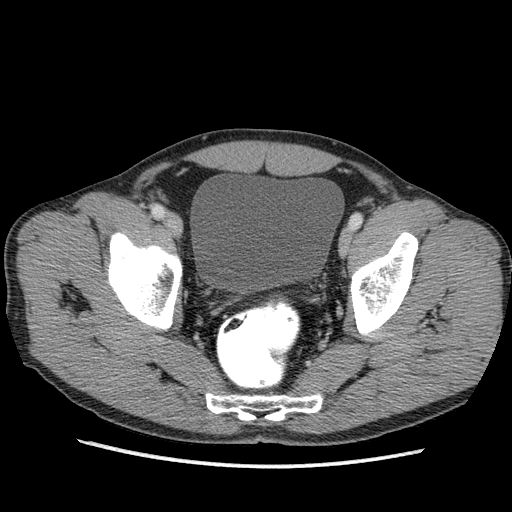 Pelvis; CT scan slice
urinary_bladder:
  - 190, 172, 344, 291